CT, Liver, Slice index 68
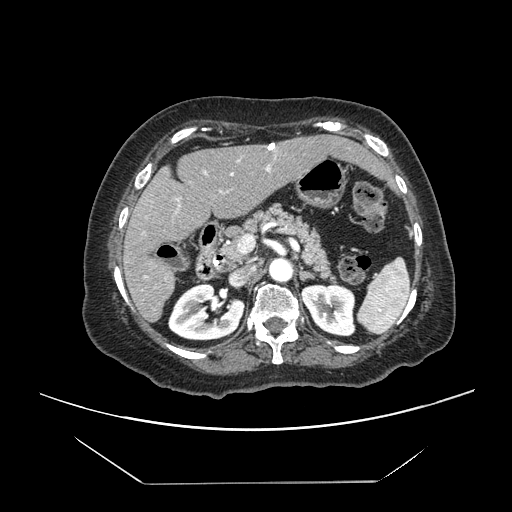 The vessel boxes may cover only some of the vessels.
The hepatic vessel lies within (238,235,253,253).